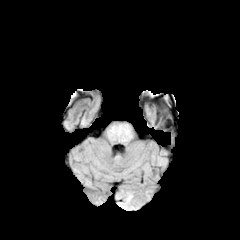
FLAIR MR.
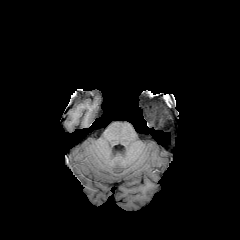
T1-weighted MR.
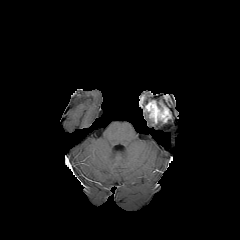
Same slice, post-contrast T1-weighted MR.
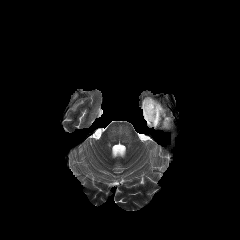
T2-weighted MR image.
Brain.
The enhancing tumor is bounded by x1=145, y1=104, x2=158, y2=121.